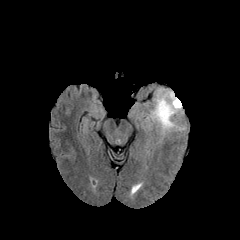
FLAIR MRI.
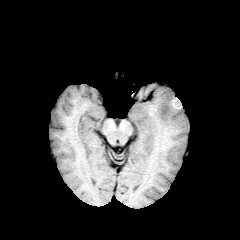
T1-weighted MR image.
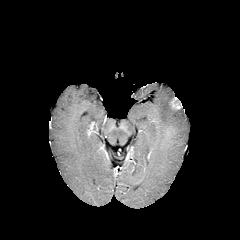
Post-contrast T1-weighted MR.
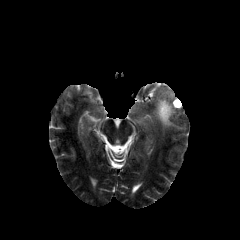
Same slice, T2-weighted magnetic resonance.
Head | 240x240 px
Edema: 131,103,140,113; 135,87,186,139.
Enhancing tumor: 169,96,182,111.